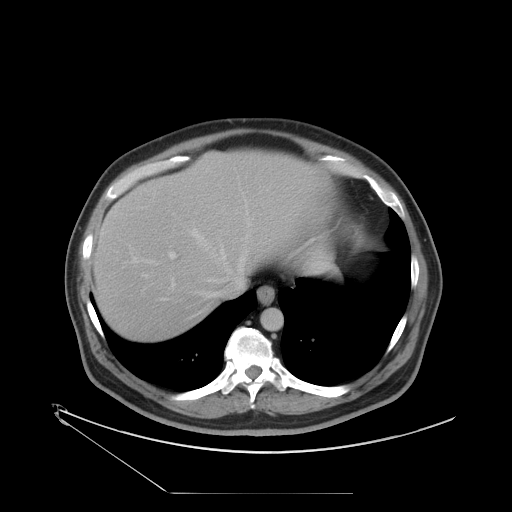
512x512 px | CT scan slice

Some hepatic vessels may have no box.
12 hepatic vessel regions appear at bbox(169, 252, 175, 258); bbox(142, 274, 148, 277); bbox(250, 229, 250, 232); bbox(245, 218, 250, 226); bbox(172, 278, 174, 288); bbox(242, 236, 248, 244); bbox(260, 204, 262, 205); bbox(190, 228, 247, 295); bbox(124, 247, 157, 264); bbox(264, 239, 272, 243); bbox(161, 299, 166, 299); bbox(205, 292, 218, 297).